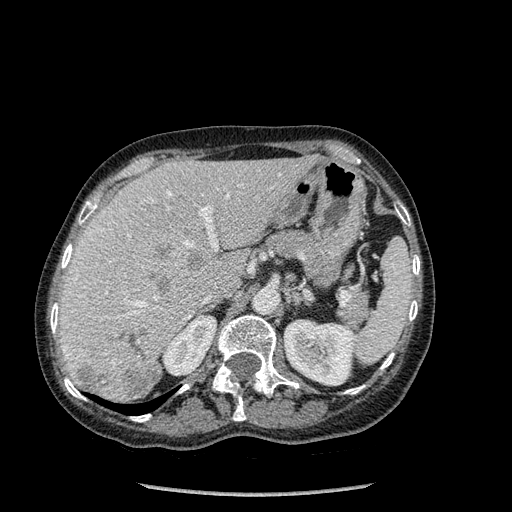

CT slice.
kidney: rect(284, 320, 355, 385); rect(163, 315, 215, 375) | liver lesion: rect(155, 244, 172, 256); rect(98, 374, 106, 386); rect(129, 334, 140, 354); rect(122, 367, 157, 396); rect(159, 282, 170, 296); rect(76, 365, 95, 391); rect(188, 252, 201, 267) | lung: rect(94, 395, 167, 415) | bone: rect(408, 300, 417, 320); rect(411, 255, 419, 274); rect(61, 244, 73, 268); rect(130, 414, 151, 422); rect(64, 377, 85, 400); rect(380, 353, 394, 369); rect(50, 303, 59, 333); rect(212, 315, 298, 420); rect(78, 201, 97, 224); rect(344, 385, 364, 394); rect(177, 384, 190, 393); rect(395, 203, 410, 225) | liver: rect(58, 155, 314, 403)